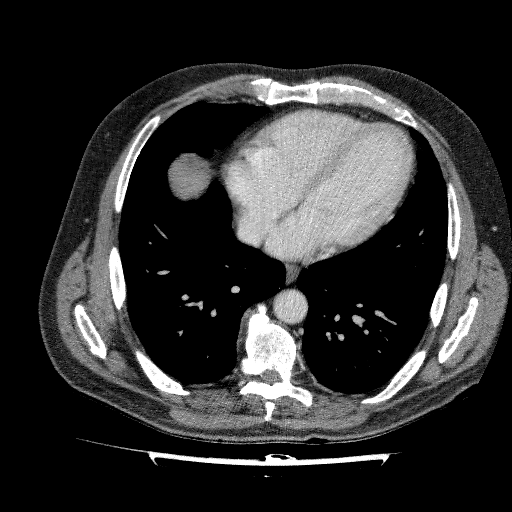
CT slice
Liver — 169:160:208:197.